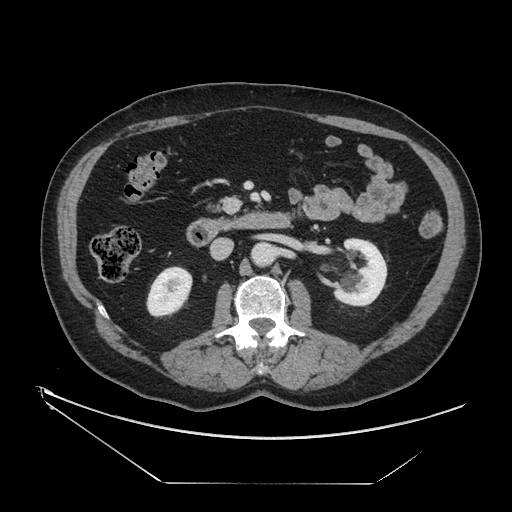
CT.

Pancreas: bounding box rect(208, 197, 231, 216).
Pancreatic tumor: bounding box rect(224, 197, 242, 215).